CT scan slice.

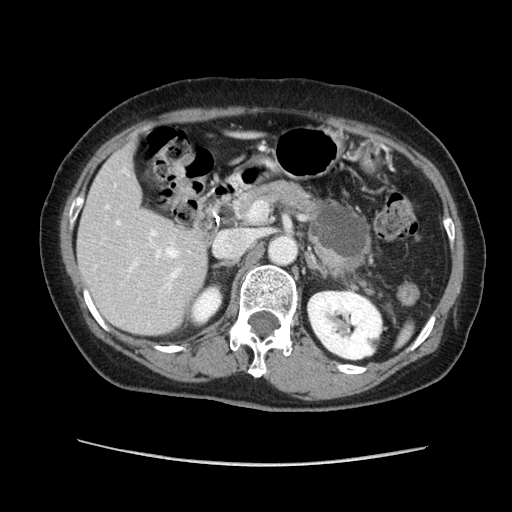

{"pancreatic_tumor": ["<bbox>311, 203, 368, 259</bbox>"], "pancreas": ["<bbox>227, 178, 378, 296</bbox>"]}